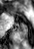
Medial temporal lobe; Image size 34x49; Magnetic resonance

Posterior hippocampus — 16, 24, 28, 38.
Anterior hippocampus — 23, 18, 26, 20; 15, 23, 18, 23.